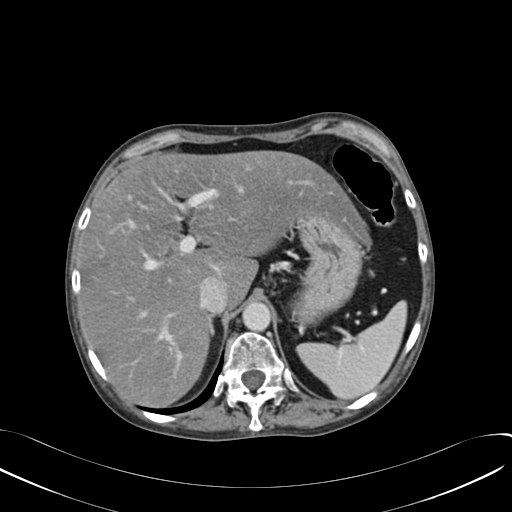
CT.

Liver — (80,150,371,407).